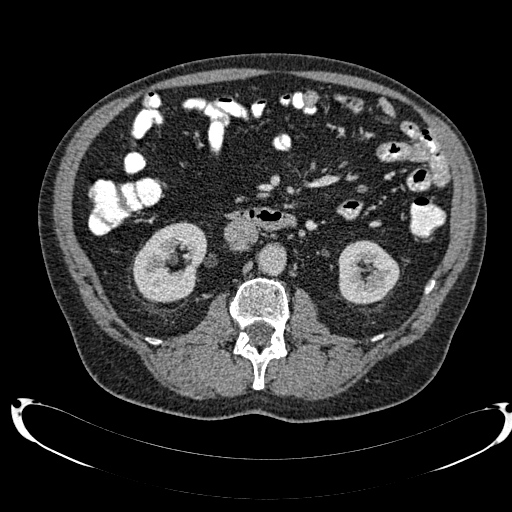 CT slice, Image size 512x512, Abdomen
2 kidney regions appear at <bbox>133, 222, 206, 302</bbox>, <bbox>339, 240, 399, 304</bbox>.